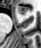 Medial temporal lobe, MR image
Annotated regions:
- anterior hippocampus: <box>17,6,28,14</box>